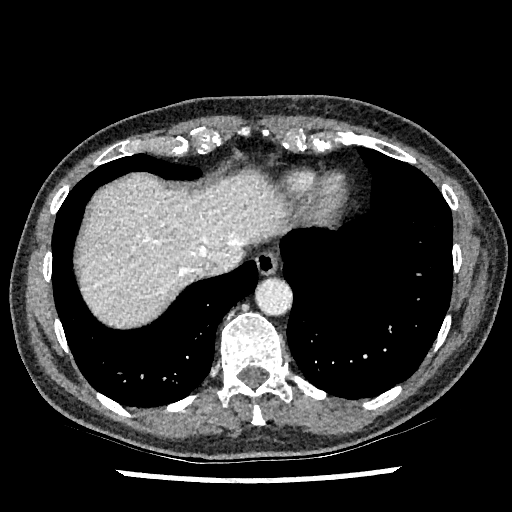 512x512. Computed tomography. Liver. <segmentation>
  <liver>[x1=75, y1=168, x2=290, y2=328]</liver>
</segmentation>